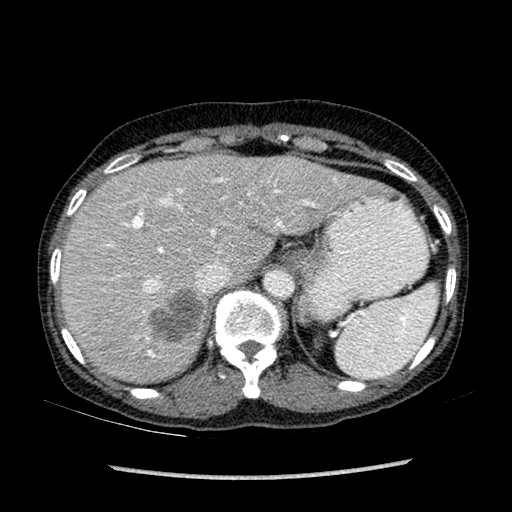 Computed tomography.

focal_liver_lesion:
  - region(146, 289, 203, 342)
liver:
  - region(60, 155, 376, 382)